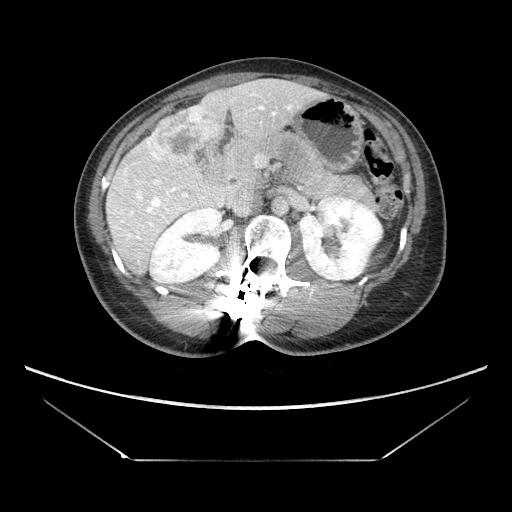 CT image, Image size 512x512, Liver

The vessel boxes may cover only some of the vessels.
Findings:
* liver tumor: box=[149, 106, 226, 171]